Brain. Field of view 240 mm wide, 1.00 mm slice spacing. Slice 63 of 155. 240x240.
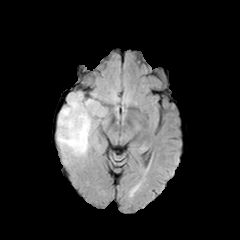
FLAIR MR.
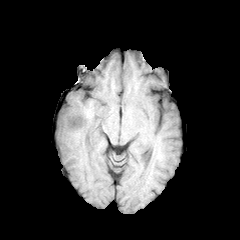
Same slice, T1-weighted MR image.
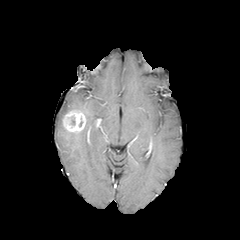
Post-contrast T1-weighted MR image of the same slice.
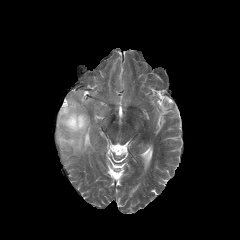
T2-weighted magnetic resonance of the same slice.
Enhancing tumor: bounding box 62:109:86:133.
Edema: bounding box 56:91:107:166, 90:90:99:97.